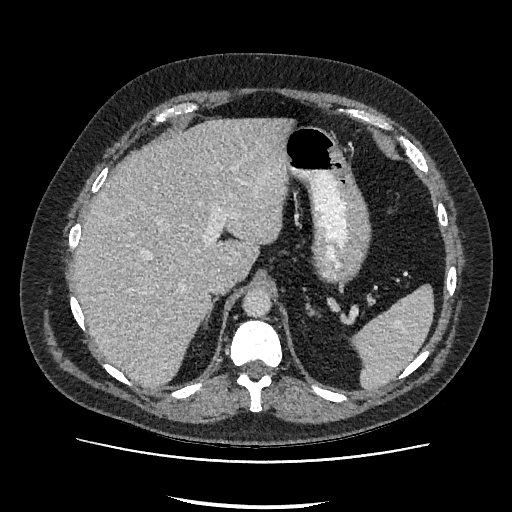 CT scan slice
Liver: 76:119:292:386.